Field of view 240x240 mm. 240x240.
FLAIR magnetic resonance.
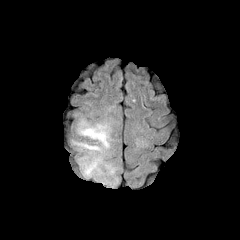
T1-weighted MRI.
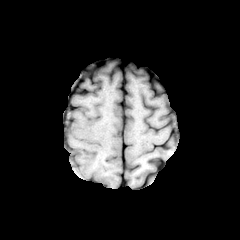
Post-contrast T1-weighted MRI.
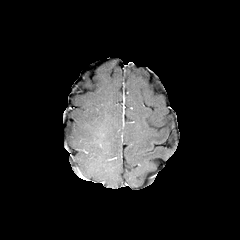
T2-weighted MR.
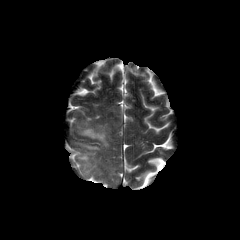
Findings:
- edema: rect(75, 119, 111, 177)